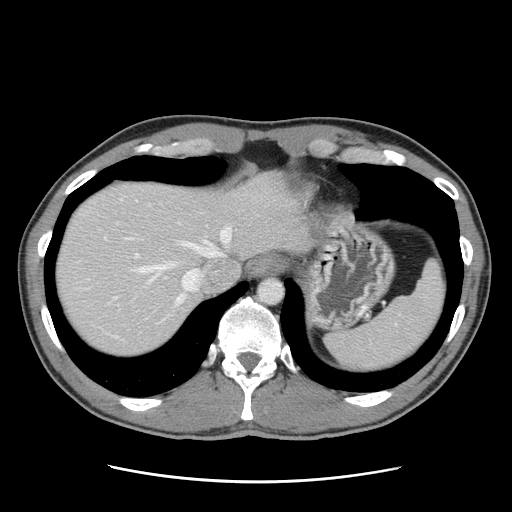
CT slice.

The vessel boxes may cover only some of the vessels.
Segmented structures:
* hepatic vessel: box(114, 297, 116, 299); box(180, 241, 220, 255); box(176, 295, 183, 303); box(166, 263, 170, 264); box(182, 269, 200, 290); box(132, 265, 165, 281); box(127, 238, 131, 239); box(135, 254, 138, 256); box(220, 228, 230, 243)